CT image, Slice 44/88
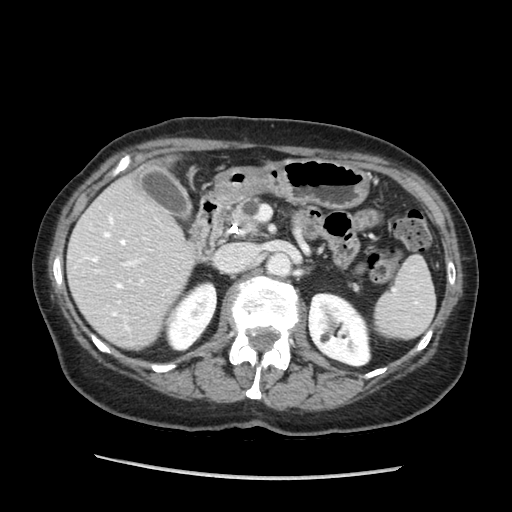 Pancreas: (left=231, top=198, right=260, bottom=234).